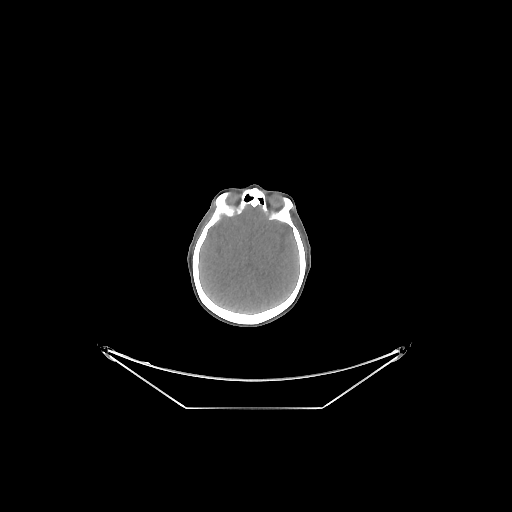

Head, Computed tomography
Brain: bounding box (x1=198, y1=204, x2=299, y2=314).
Bone: bounding box (x1=241, y1=188, x2=264, y2=206), (x1=193, y1=193, x2=305, y2=324).